FLAIR magnetic resonance.
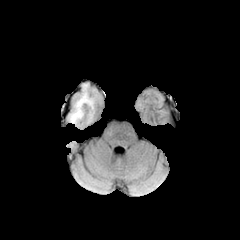
T1-weighted MR image.
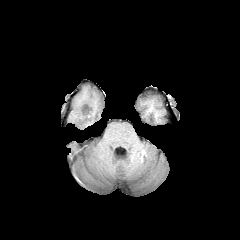
Post-contrast T1-weighted magnetic resonance.
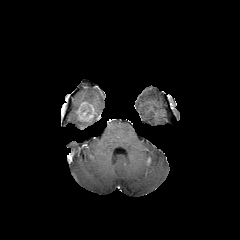
T2-weighted MR image.
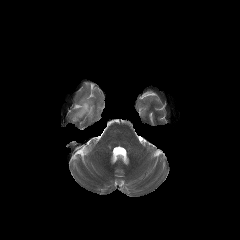
Brain
The edema is at 69, 91, 94, 122. The enhancing tumor is at 78, 102, 89, 118. The non-enhancing tumor core is at 81, 104, 92, 116.